FLAIR MR image.
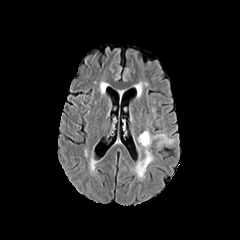
T1-weighted MR image.
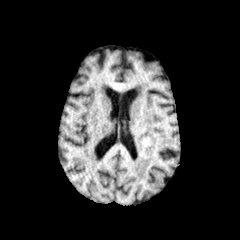
Post-contrast T1-weighted MR.
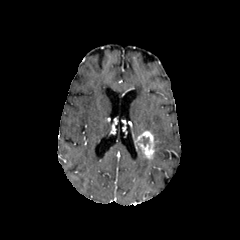
T2-weighted magnetic resonance.
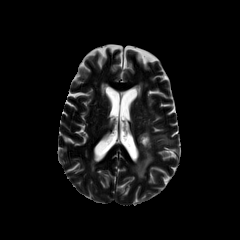
240x240. Head.
2 edema regions appear at 154 133 173 146, 131 159 152 178. The enhancing tumor is bounded by 135 130 158 161. The non-enhancing tumor core lies within 137 136 150 147.